Computed tomography; Slice 54/89
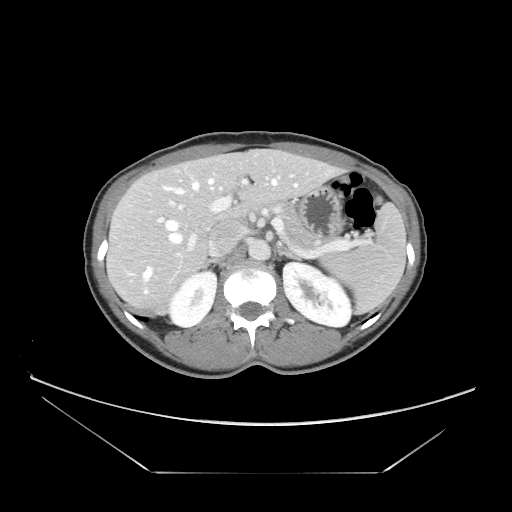

{"pancreas": ["l=280, t=204, r=316, b=250"]}